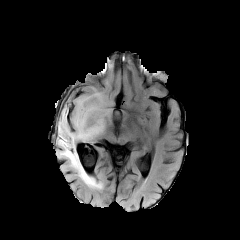
FLAIR MR.
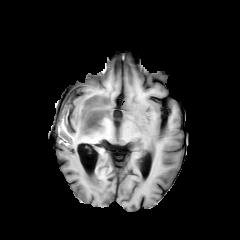
Same slice, T1-weighted MR image.
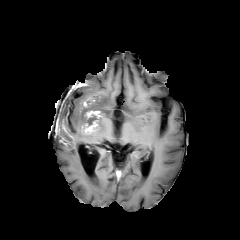
Same slice, post-contrast T1-weighted MR image.
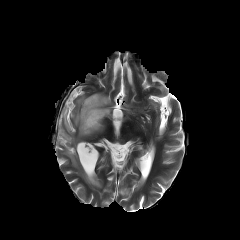
T2-weighted MRI.
Head. 240x240 px.
Enhancing tumor at (x1=82, y1=120, x2=97, y2=133), (x1=86, y1=110, x2=101, y2=118).
Non-enhancing tumor core at (x1=82, y1=98, x2=99, y2=125).
Edema at (x1=88, y1=94, x2=100, y2=107), (x1=56, y1=97, x2=103, y2=189).